CT slice | Field of view 437 mm wide, 0.80 mm slice spacing | Slice 488/896 | Abdomen

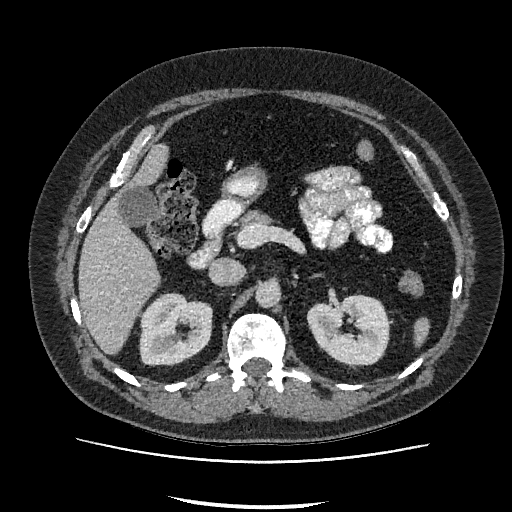
Segmented structures:
• kidney: bbox=[308, 296, 388, 364]; bbox=[141, 294, 211, 363]
• liver: bbox=[78, 143, 166, 353]